FLAIR MR image.
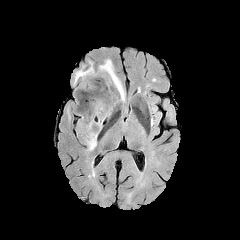
T1-weighted magnetic resonance.
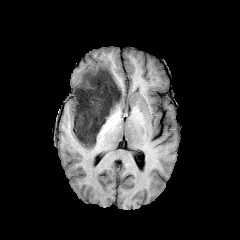
Post-contrast T1-weighted MRI.
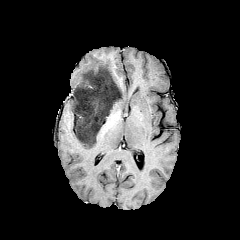
T2-weighted MR image.
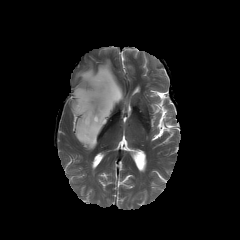
Head
2 edema regions are bounded by l=74, t=59, r=125, b=101; l=92, t=80, r=103, b=95. The non-enhancing tumor core appears at l=72, t=67, r=122, b=147.